240x240
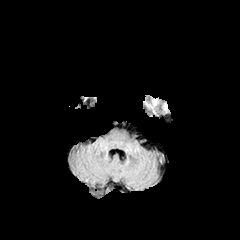
FLAIR MRI.
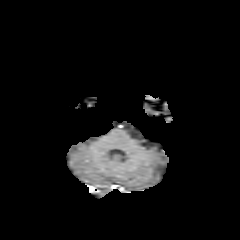
T1-weighted MRI.
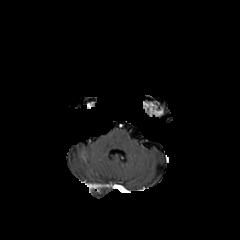
Post-contrast T1-weighted magnetic resonance of the same slice.
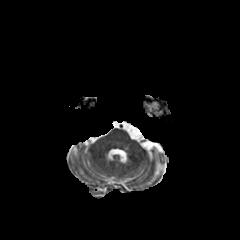
T2-weighted MR of the same slice.
The enhancing tumor is located at region(144, 102, 162, 113).